Computed tomography. Image size 512x512.
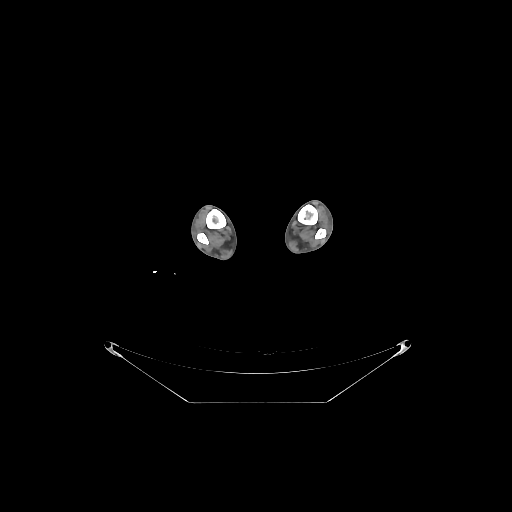 Bone: bbox=[298, 204, 317, 224]; bbox=[206, 209, 225, 228]; bbox=[315, 228, 326, 239]; bbox=[197, 233, 208, 244].